Slice 35/134. CT image. 512x512 px. 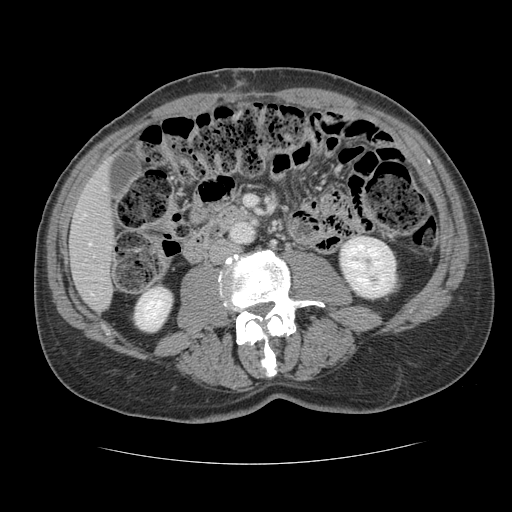 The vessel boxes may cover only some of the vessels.
Hepatic vessel: bounding box <bbox>89, 242, 91, 244</bbox>.